Slice index 23, Computed tomography 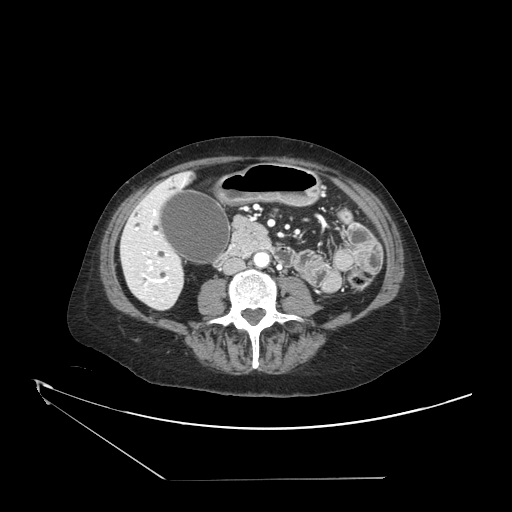
The pancreas is bounded by <bbox>231, 216, 273, 257</bbox>.